Lung. Slice index 217. CT scan slice.
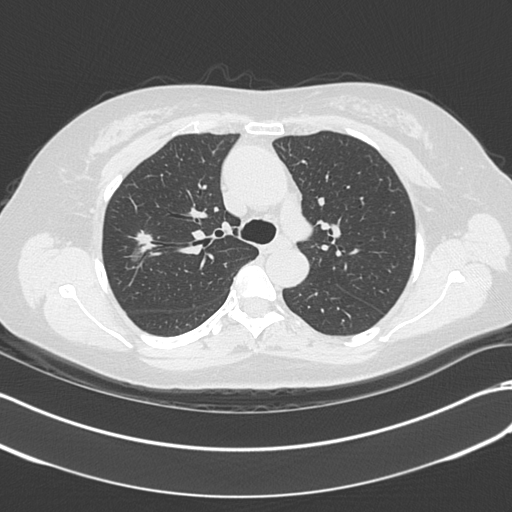
Lung tumor = x1=130 y1=231 x2=153 y2=262.